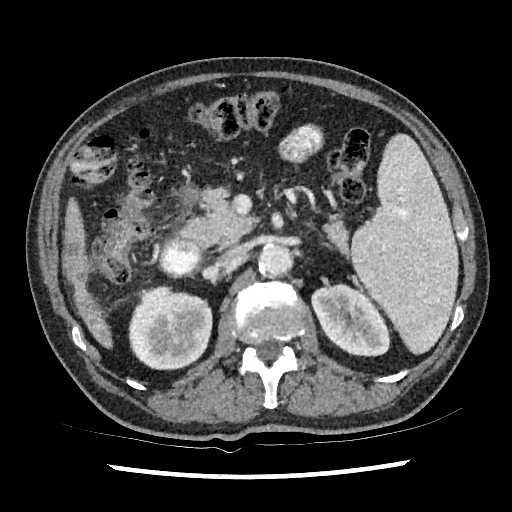

Liver. CT image. liver:
  - <box>73,281,97,320</box>
  - <box>86,317,111,347</box>
  - <box>65,197,87,270</box>
  - <box>63,255,72,282</box>
kidney:
  - <box>312,285,388,355</box>
  - <box>130,287,211,368</box>
focal_liver_lesion:
  - <box>79,296,102,327</box>
  - <box>64,235,86,283</box>